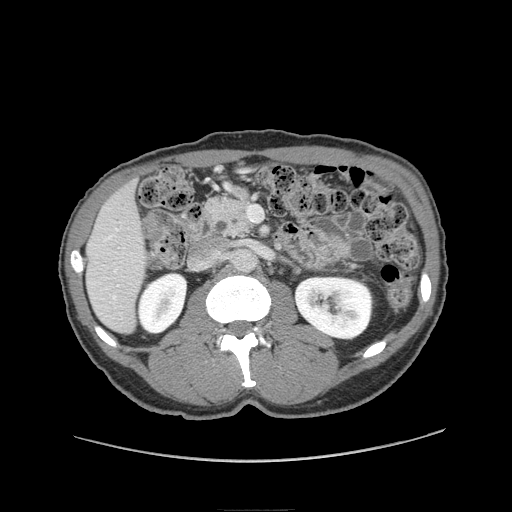 CT scan slice | Abdomen
pancreas:
  - [207,187,252,237]